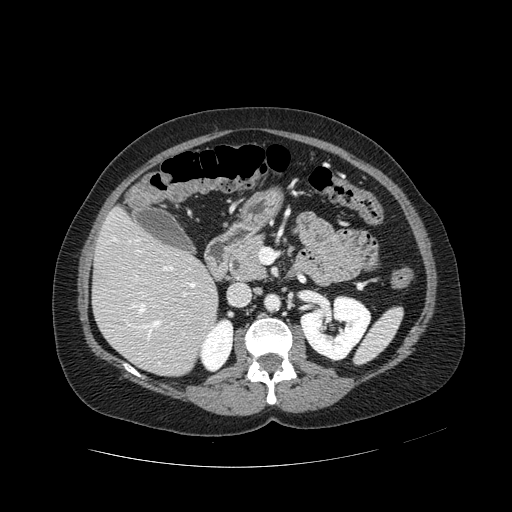 512x512 | CT
Pancreas — (231, 236, 266, 280).